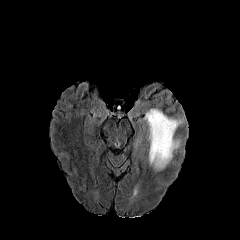
FLAIR MR.
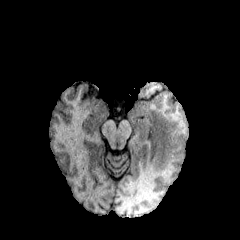
Same slice, T1-weighted MRI.
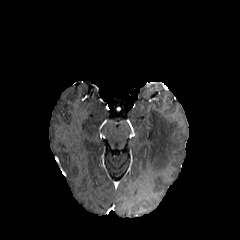
Same slice, post-contrast T1-weighted MR.
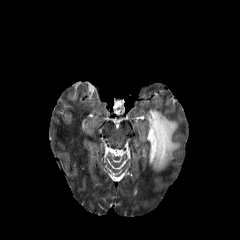
Same slice, T2-weighted MR.
240x240 px
Annotated regions:
* edema: left=143, top=109, right=180, bottom=172